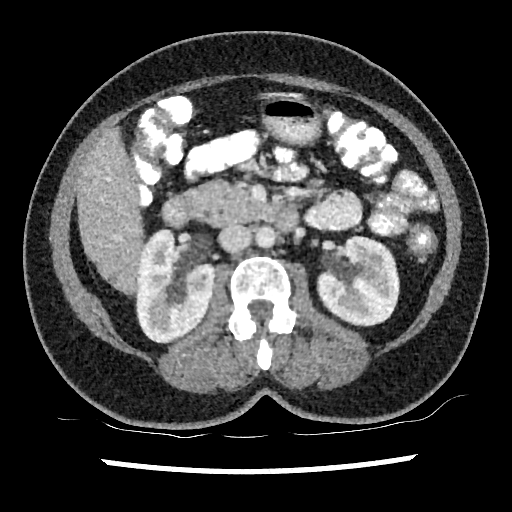 Abdomen. CT scan slice. <segmentation>
  <kidney>box(137, 230, 214, 341); box(318, 237, 398, 324)</kidney>
  <liver>box(78, 129, 143, 290)</liver>
</segmentation>